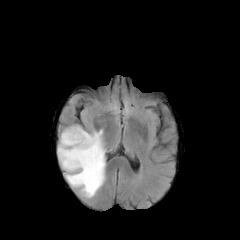
FLAIR MR.
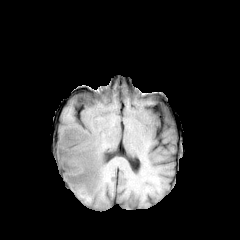
T1-weighted MR image.
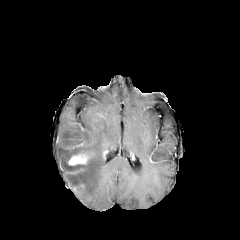
Post-contrast T1-weighted MR.
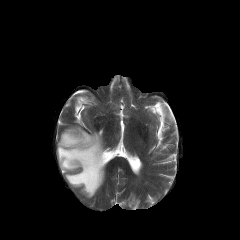
T2-weighted MRI.
Brain.
Annotated regions:
- edema: 57,126,105,197
- enhancing tumor: 67,151,92,165; 66,142,83,149